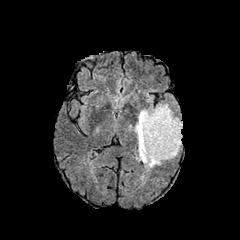
FLAIR MRI.
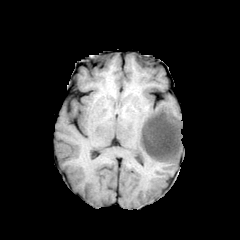
T1-weighted MR.
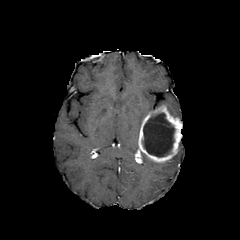
Post-contrast T1-weighted MRI of the same slice.
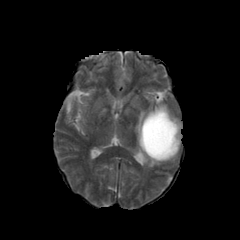
T2-weighted magnetic resonance of the same slice.
The non-enhancing tumor core is bounded by <box>143,113,174,156</box>. The enhancing tumor lies within <box>138,105,182,162</box>. 2 edema regions are bounded by <box>133,103,172,148</box>, <box>142,156,164,170</box>.